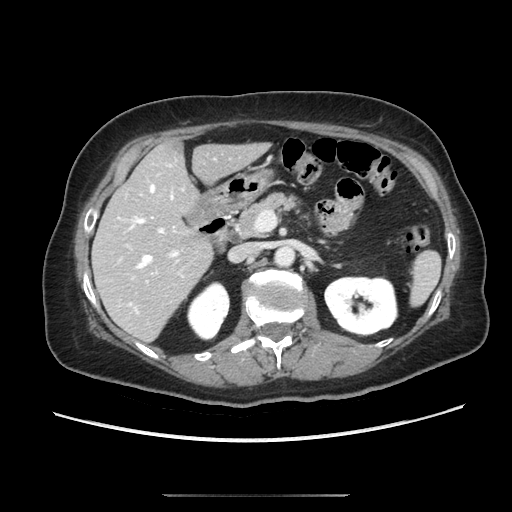 Computed tomography
* pancreas: box=[238, 195, 295, 237]